Slice index 53; CT

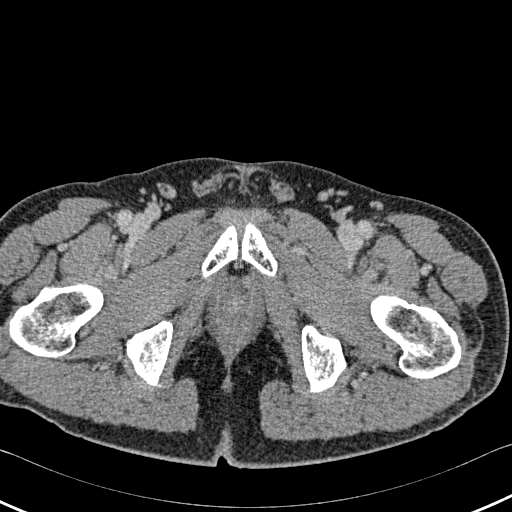 {
  "bone": [
    "(x1=0, y1=284, x2=102, y2=356)",
    "(x1=127, y1=321, x2=172, y2=385)",
    "(x1=302, y1=325, x2=345, y2=391)",
    "(x1=202, y1=223, x2=277, y2=278)",
    "(x1=371, y1=296, x2=460, y2=378)"
  ]
}